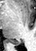 Hippocampus, MRI slice
Posterior hippocampus — box(8, 39, 19, 44).